Abdomen. Computed tomography. 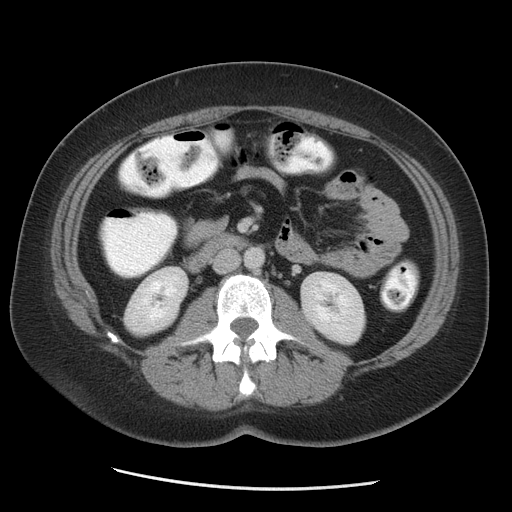
2 kidney regions are bounded by left=302, top=273, right=363, bottom=342; left=126, top=268, right=186, bottom=331.